Slice 438/687. CT slice.
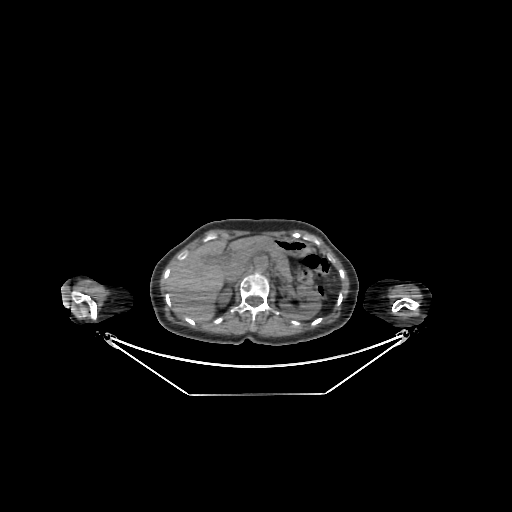

kidney: [x1=279, y1=284, x2=321, y2=320], [x1=218, y1=288, x2=231, y2=302] | liver: [x1=163, y1=237, x2=266, y2=321]